Slice 62/155
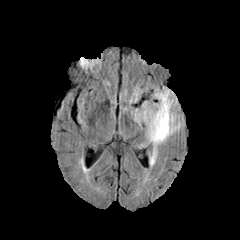
FLAIR MRI.
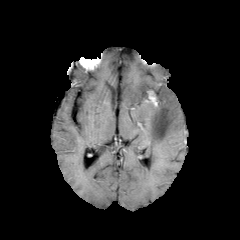
T1-weighted MR image.
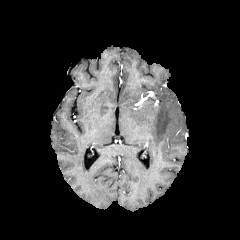
Same slice, post-contrast T1-weighted MR.
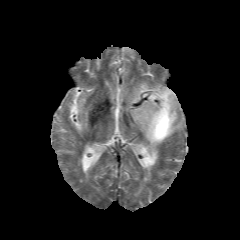
T2-weighted MRI.
Edema — rect(133, 86, 183, 145); rect(137, 85, 148, 93).